FLAIR MRI.
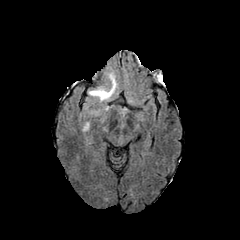
T1-weighted magnetic resonance.
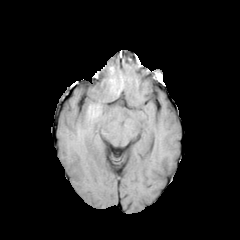
Post-contrast T1-weighted MRI.
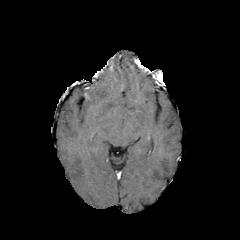
T2-weighted magnetic resonance.
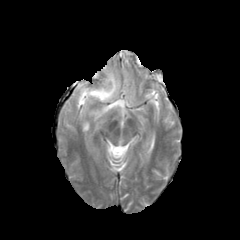
240x240 px, Head
Edema: (87, 73, 117, 101).